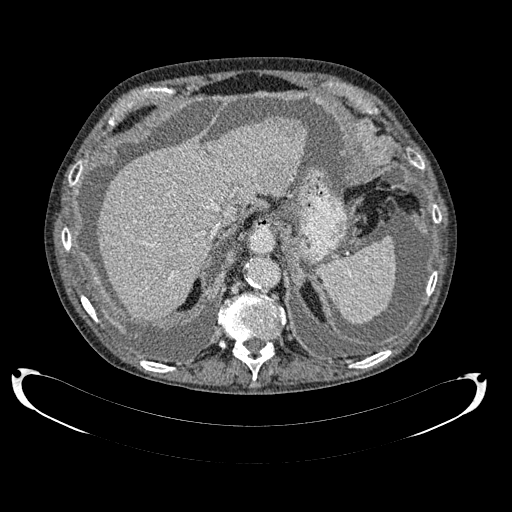

CT scan slice
liver: 97 116 306 322 | hepatic lesion: 285 125 300 138